Image width 500 mm | Thorax | CT 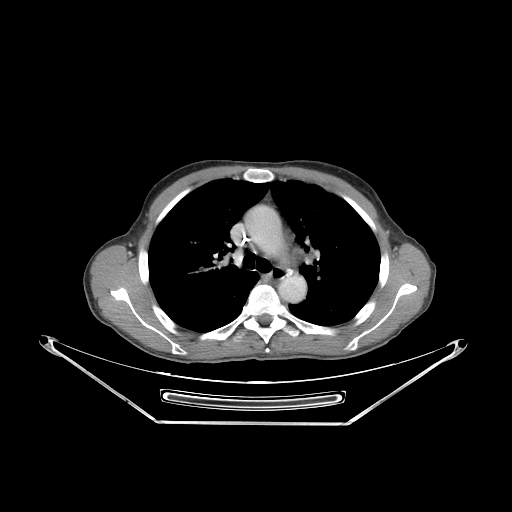
{
  "bone": [
    "[x1=346, y1=197, x2=374, y2=228]",
    "[x1=139, y1=251, x2=148, y2=283]",
    "[x1=201, y1=285, x2=300, y2=342]",
    "[x1=153, y1=306, x2=175, y2=332]",
    "[x1=244, y1=169, x2=272, y2=182]",
    "[x1=157, y1=190, x2=186, y2=221]",
    "[x1=307, y1=324, x2=333, y2=334]",
    "[x1=356, y1=302, x2=374, y2=324]",
    "[x1=379, y1=254, x2=388, y2=286]",
    "[x1=111, y1=288, x2=185, y2=353]",
    "[x1=348, y1=284, x2=416, y2=349]"
  ],
  "lung": [
    "[x1=148, y1=178, x2=380, y2=332]"
  ]
}